Image size 240x240. Field of view 240 mm wide, 1.00 mm slice spacing. Slice 97 of 155. Brain.
FLAIR MR.
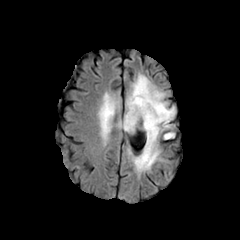
T1-weighted magnetic resonance.
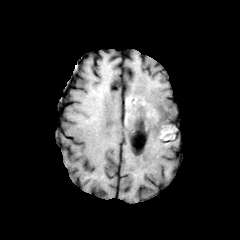
Post-contrast T1-weighted MR image.
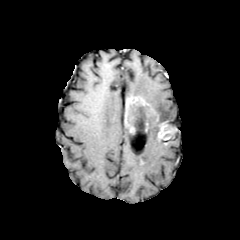
T2-weighted MR.
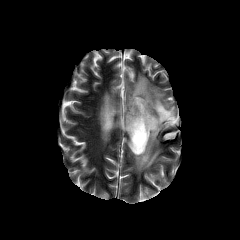
Enhancing tumor = (124,114,134,132), (128,96,141,105).
Edema = (127,74,176,137), (99,97,115,139), (131,107,169,174), (118,118,129,132).
Non-enhancing tumor core = (127,100,155,135), (158,129,171,138).